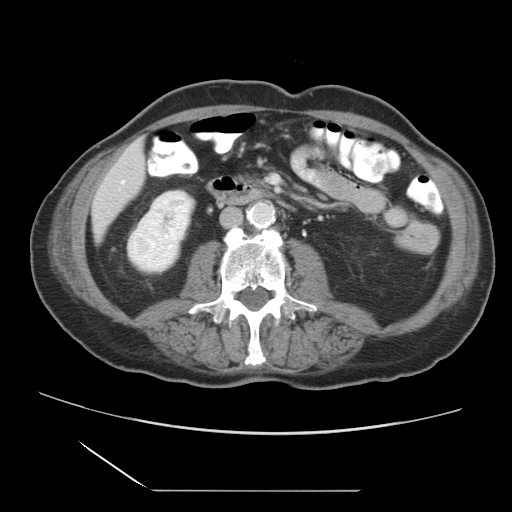 Abdomen, 512x512, CT image
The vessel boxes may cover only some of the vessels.
Hepatic vessel: bounding box {"x1": 122, "y1": 181, "x2": 124, "y2": 183}.